Brain.
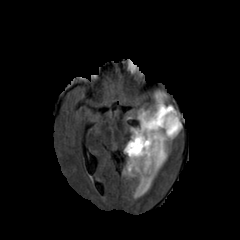
FLAIR MR image.
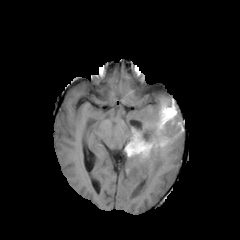
T1-weighted MRI.
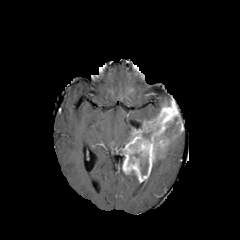
Same slice, post-contrast T1-weighted magnetic resonance.
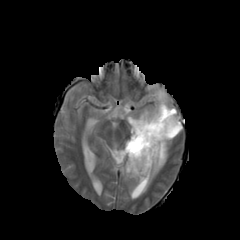
T2-weighted MRI.
Annotated regions:
* enhancing tumor: (123, 104, 179, 181)
* edema: (138, 90, 170, 121), (132, 144, 170, 197)
* non-enhancing tumor core: (134, 104, 167, 129), (151, 117, 183, 169), (137, 179, 145, 191), (142, 126, 153, 139), (130, 152, 148, 174)